Head | 240x240
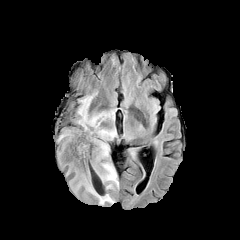
FLAIR magnetic resonance.
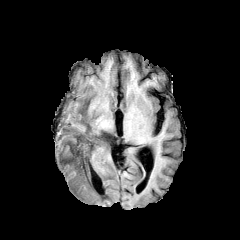
T1-weighted MR of the same slice.
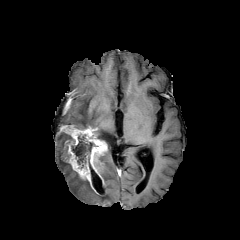
Post-contrast T1-weighted MRI of the same slice.
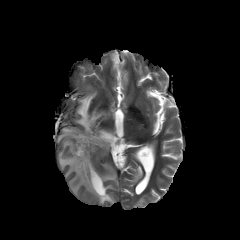
T2-weighted magnetic resonance of the same slice.
non-enhancing_tumor_core:
  - box(64, 134, 94, 169)
  - box(98, 134, 109, 146)
edema:
  - box(58, 132, 119, 204)
  - box(76, 92, 117, 141)
enhancing_tumor:
  - box(70, 153, 93, 189)
  - box(62, 126, 107, 181)